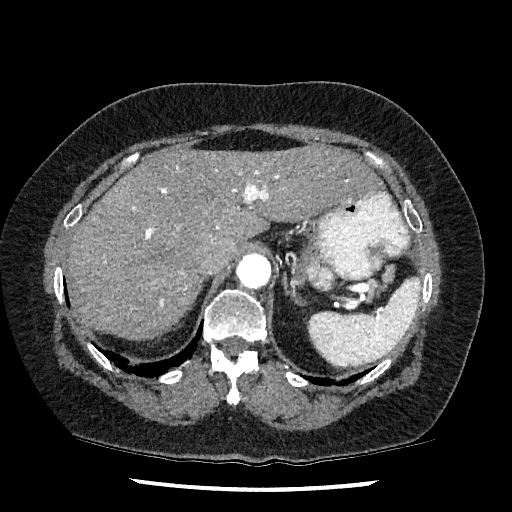
512x512 px | Abdomen | Computed tomography

liver:
  - box=[67, 146, 380, 339]